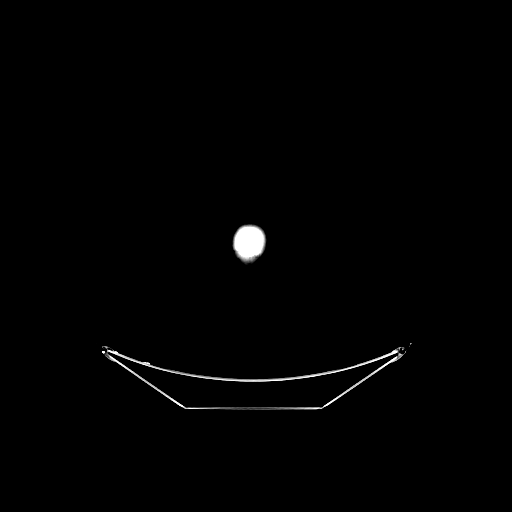 CT slice
Bone = (234,226,264,259).